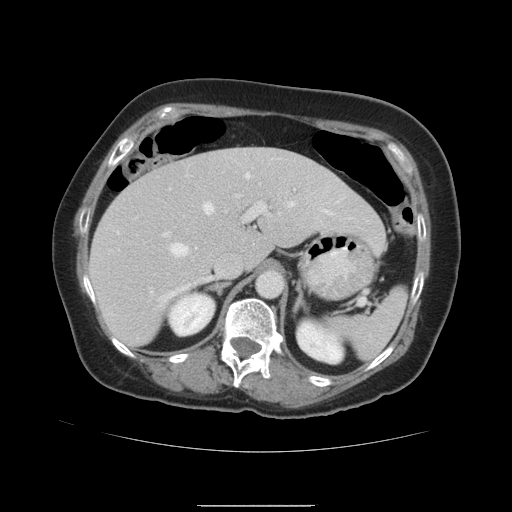

512x512 px. Abdomen. CT scan slice.

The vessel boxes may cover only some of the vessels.
14 hepatic vessel regions are located at left=170, top=243, right=189, bottom=256; left=187, top=174, right=188, bottom=176; left=150, top=287, right=153, bottom=294; left=118, top=231, right=119, bottom=232; left=287, top=201, right=294, bottom=206; left=158, top=285, right=190, bottom=308; left=243, top=202, right=270, bottom=221; left=164, top=233, right=169, bottom=236; left=279, top=212, right=281, bottom=214; left=323, top=210, right=333, bottom=214; left=199, top=277, right=211, bottom=281; left=238, top=195, right=241, bottom=196; left=203, top=201, right=214, bottom=214; left=246, top=173, right=250, bottom=178.